Image size 240x240, Brain, Slice 72 of 155
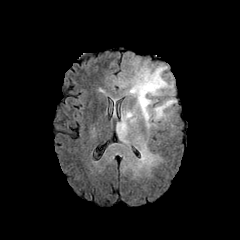
FLAIR MR.
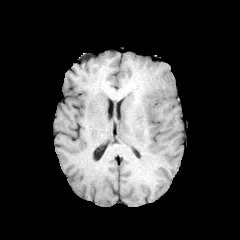
Same slice, T1-weighted MR image.
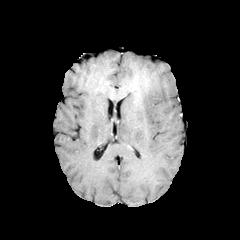
Post-contrast T1-weighted MR image.
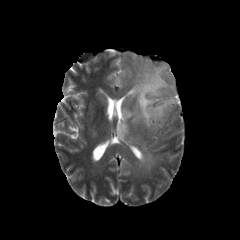
T2-weighted MR image.
edema: {"x1": 116, "y1": 64, "x2": 176, "y2": 143} | non-enhancing tumor core: {"x1": 130, "y1": 72, "x2": 149, "y2": 106}